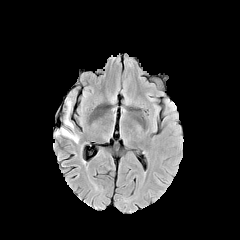
FLAIR MRI.
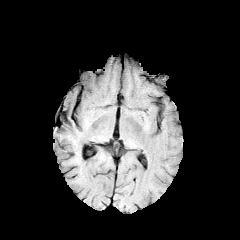
Same slice, T1-weighted magnetic resonance.
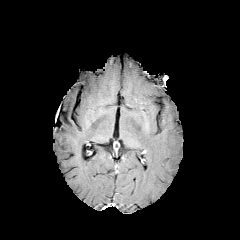
Post-contrast T1-weighted MR image.
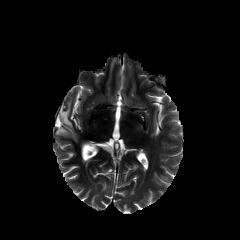
T2-weighted MR image.
Head.
The edema is located at rect(56, 98, 78, 141).